FLAIR MR image.
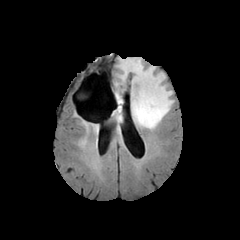
T1-weighted magnetic resonance.
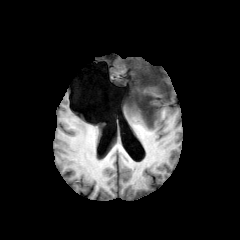
Post-contrast T1-weighted MR image.
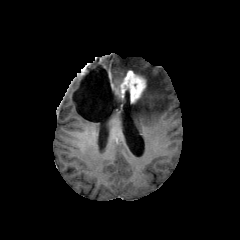
T2-weighted MR.
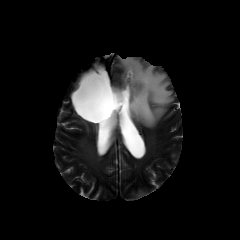
Brain
Findings:
* enhancing tumor: (116,70,145,103)
* non-enhancing tumor core: (115,94,123,115), (132,70,149,103)
* edema: (117,58,173,129), (112,110,122,122)